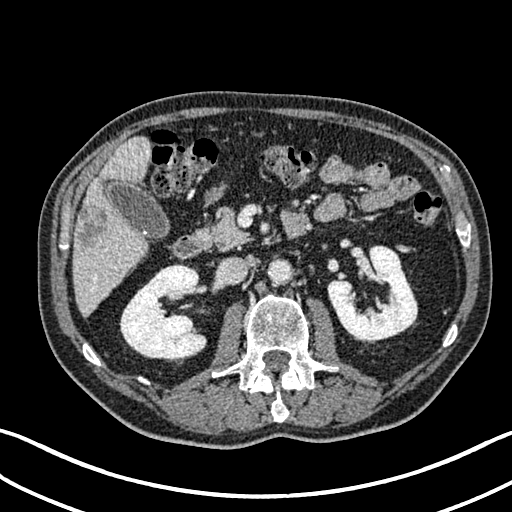
Abdomen. Computed tomography.

{"kidney": ["328,246,416,340", "121,265,205,358"], "liver": ["73,137,149,315"], "focal_liver_lesion": ["79,206,107,246"]}